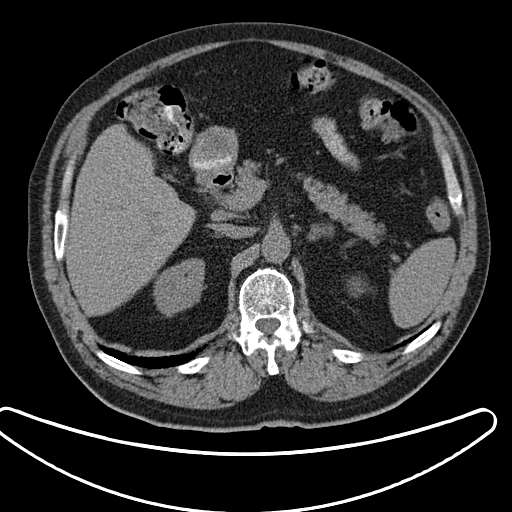

CT
Segmented structures:
• spleen: l=390, t=239, r=455, b=327